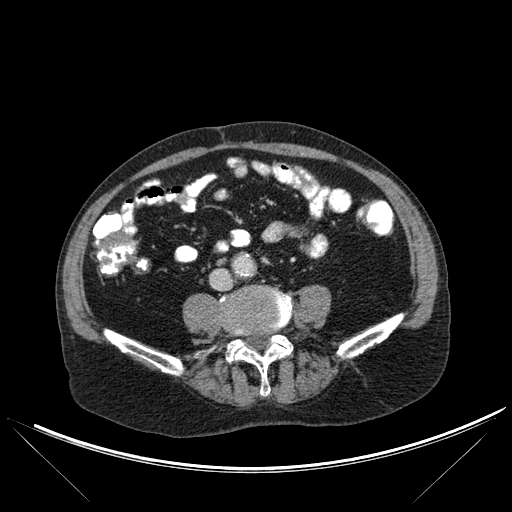

CT scan slice
3 bone regions appear at rect(337, 314, 403, 357); rect(220, 289, 292, 395); rect(104, 329, 182, 374).